CT slice | Slice index 287 | Field of view 407 mm wide, 1.50 mm slice spacing

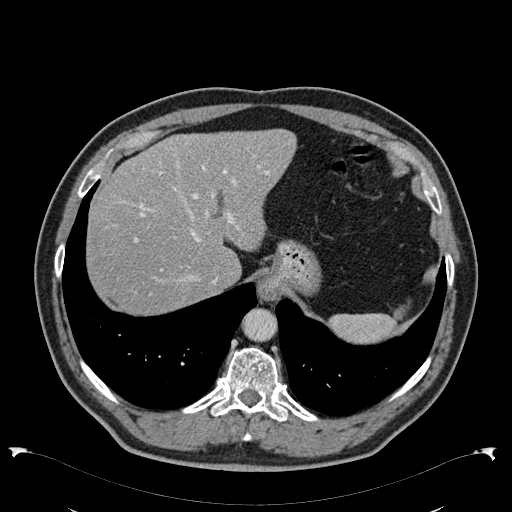
liver:
  - [87, 129, 296, 313]